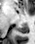

Magnetic resonance, Hippocampus
Posterior hippocampus: 17,23,27,33.